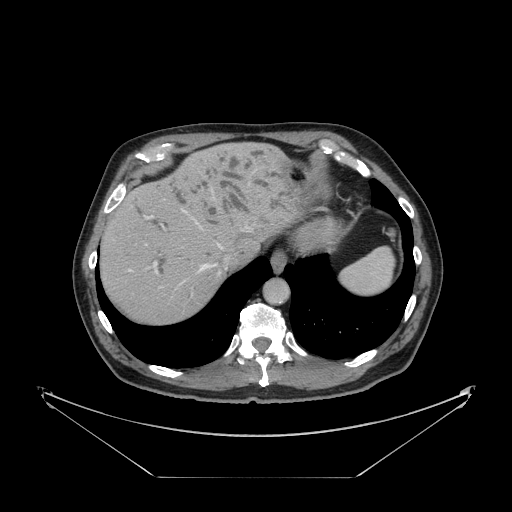 CT image

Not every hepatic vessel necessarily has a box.
hepatic_vessel:
  - box(211, 190, 212, 194)
  - box(129, 270, 131, 271)
  - box(216, 242, 225, 250)
  - box(195, 222, 200, 227)
  - box(153, 262, 156, 272)
  - box(218, 272, 219, 274)
  - box(224, 255, 230, 267)
  - box(245, 226, 248, 228)
  - box(182, 210, 186, 213)
  - box(199, 263, 217, 269)
  - box(145, 216, 151, 217)